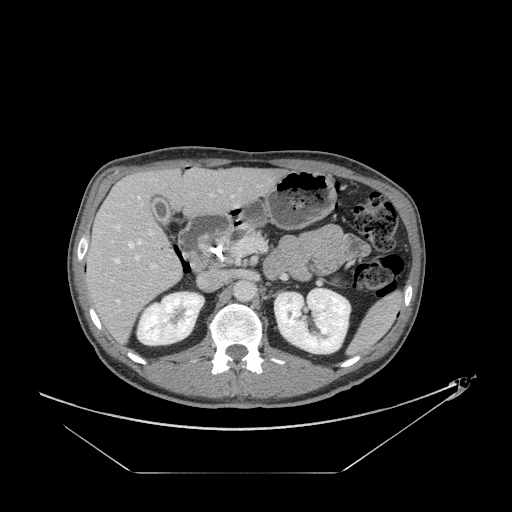 CT image | Abdomen
Pancreas = [222,224,259,250].